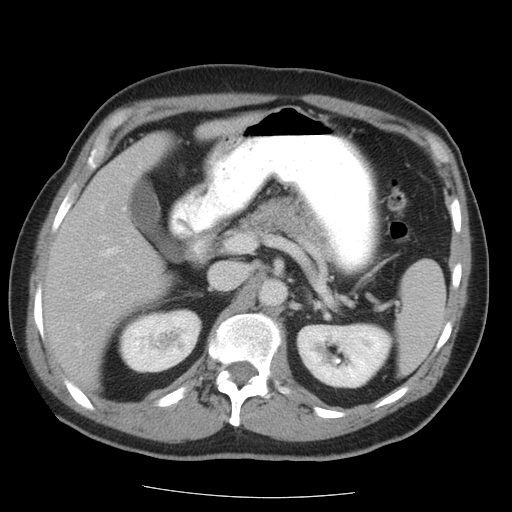
CT slice, 512x512 px
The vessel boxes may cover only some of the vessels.
12 hepatic vessel regions are bounded by x1=101 y1=237 x2=105 y2=239, x1=92 y1=292 x2=104 y2=299, x1=126 y1=266 x2=130 y2=269, x1=127 y1=239 x2=128 y2=241, x1=140 y1=166 x2=141 y2=167, x1=123 y1=208 x2=126 y2=209, x1=127 y1=179 x2=132 y2=182, x1=79 y1=343 x2=80 y2=344, x1=101 y1=205 x2=103 y2=208, x1=104 y1=247 x2=118 y2=256, x1=77 y1=326 x2=79 y2=329, x1=122 y1=165 x2=123 y2=166.